Abdomen, CT scan slice, Slice index 18
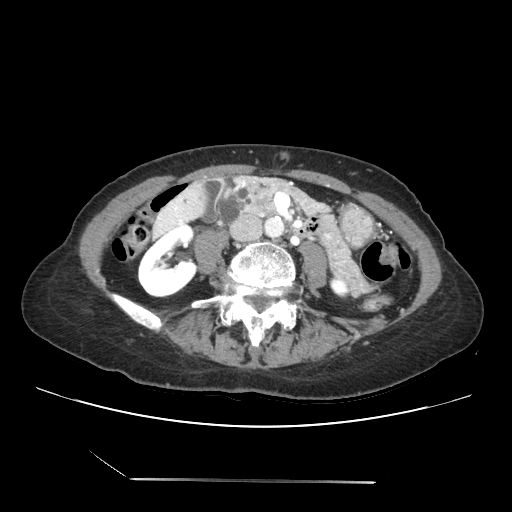
Pancreas: {"x1": 216, "y1": 175, "x2": 376, "y2": 298}.